Field of view 400x400 mm. CT scan slice.

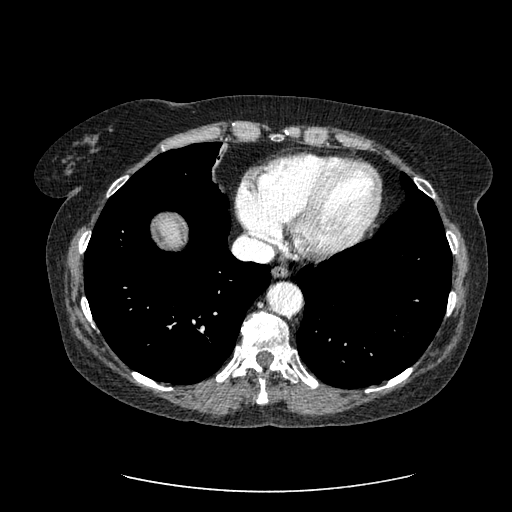 Annotated regions:
• liver: box=[154, 214, 183, 250]